Computed tomography | Image width 400 mm
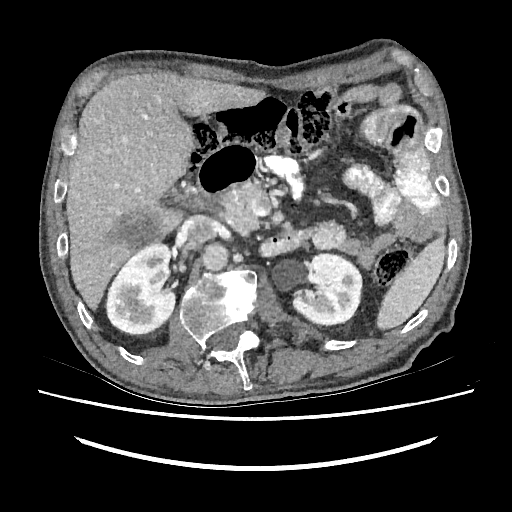
* liver: 67 72 263 309
* liver lesion: 107 211 161 250
* kidney: 107 244 174 333, 293 254 361 324